FLAIR MRI.
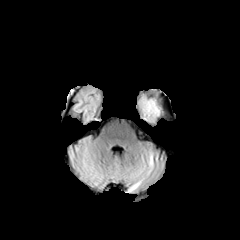
T1-weighted magnetic resonance.
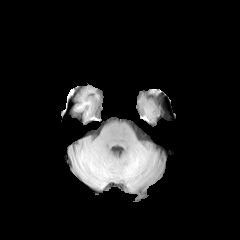
Post-contrast T1-weighted MR.
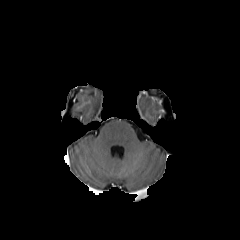
T2-weighted MRI.
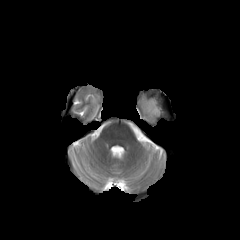
Brain, 240x240 px
- edema: x1=138, y1=95, x2=163, y2=122